FLAIR MR.
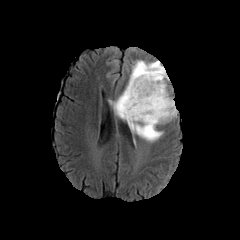
T1-weighted MR image.
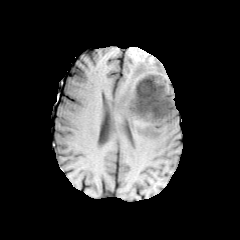
Post-contrast T1-weighted magnetic resonance.
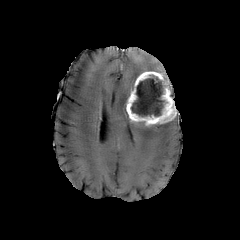
T2-weighted MR image.
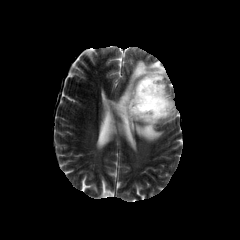
Brain | Image size 240x240
- non-enhancing tumor core: [x1=131, y1=75, x2=164, y2=116]
- edema: [x1=108, y1=59, x2=169, y2=142]
- enhancing tumor: [x1=125, y1=71, x2=176, y2=126]